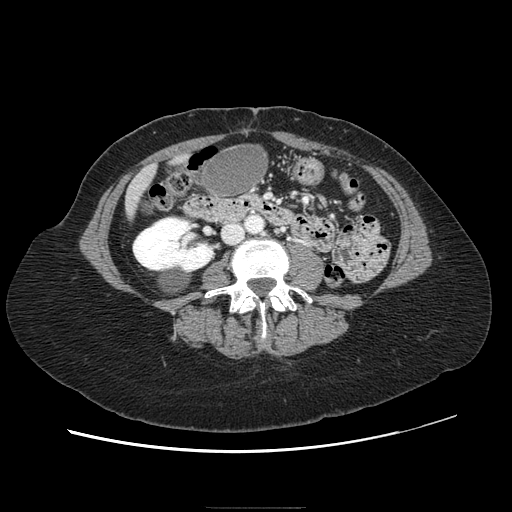
Abdomen, CT image

Annotated regions:
- pancreas: region(245, 194, 256, 199)